Head. Image width 240 mm. 240x240 px.
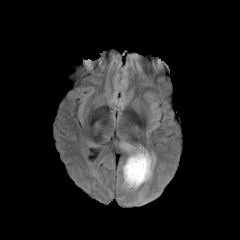
FLAIR magnetic resonance.
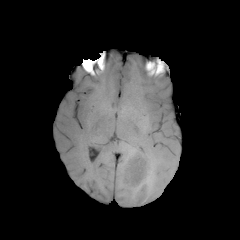
T1-weighted MRI of the same slice.
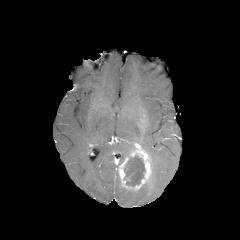
Post-contrast T1-weighted magnetic resonance.
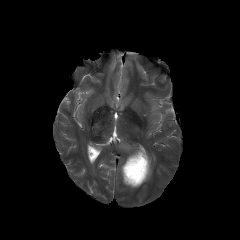
T2-weighted MR.
enhancing_tumor:
  - 119 149 150 189
non-enhancing_tumor_core:
  - 124 156 144 185
edema:
  - 147 155 155 181